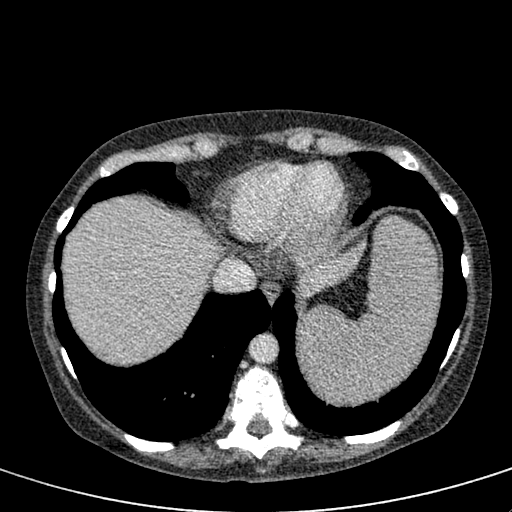

CT slice, Liver

liver:
  - [x1=302, y1=242, x2=365, y2=295]
  - [x1=63, y1=200, x2=217, y2=363]